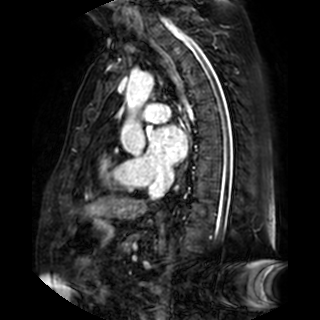
Magnetic resonance. Heart. 320x320 px. <segmentation>
  <left_atrium>150 126 186 163</left_atrium>
</segmentation>